CT image
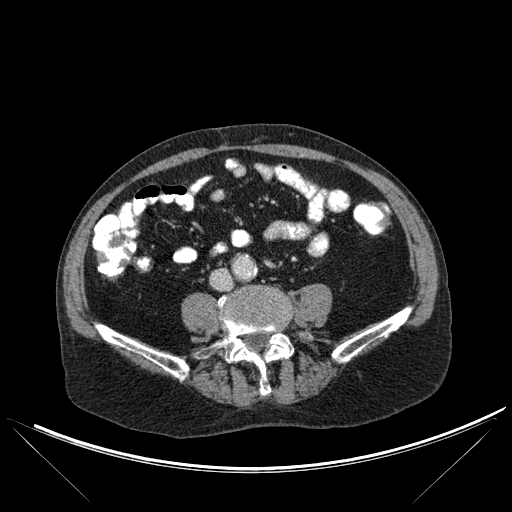 bone: 332:307:411:361, 216:292:293:394, 95:324:188:379